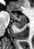
MRI | Hippocampus
anterior_hippocampus:
  - (left=7, top=11, right=26, bottom=20)
posterior_hippocampus:
  - (left=13, top=21, right=26, bottom=28)